Field of view 240x240 mm
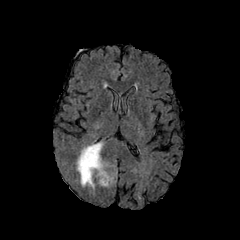
FLAIR magnetic resonance.
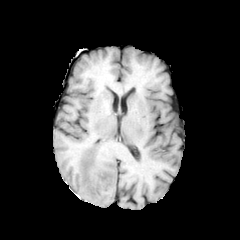
Same slice, T1-weighted MR image.
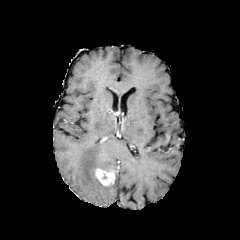
Same slice, post-contrast T1-weighted MR.
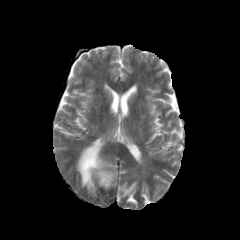
T2-weighted MRI of the same slice.
Edema: <box>76,142,104,188</box>.
Enhancing tumor: <box>94,167,114,186</box>.